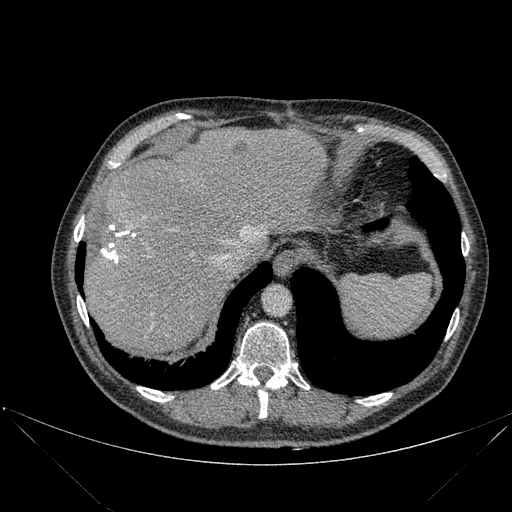

Liver | CT slice

2 liver regions appear at 84:127:324:353, 244:241:255:269. The liver lesion appears at 232:142:247:154. 4 lung regions are bounded by 75:242:85:292, 291:157:464:395, 366:219:387:228, 93:262:272:389. 8 bone regions are bounded by 358:393:391:405, 445:314:458:339, 77:296:88:326, 137:387:172:402, 74:217:84:241, 211:323:309:389, 258:390:267:417, 462:232:469:255.